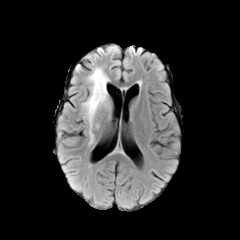
FLAIR MRI.
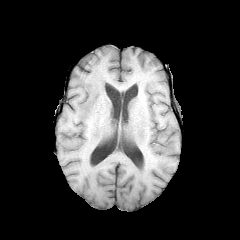
T1-weighted magnetic resonance of the same slice.
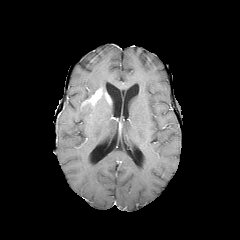
Same slice, post-contrast T1-weighted MR image.
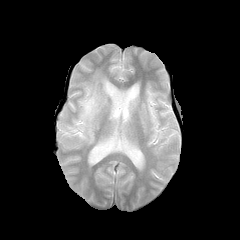
T2-weighted magnetic resonance.
* edema: box=[78, 66, 110, 145]
* enhancing tumor: box=[81, 87, 107, 106]
* non-enhancing tumor core: box=[82, 95, 107, 109]